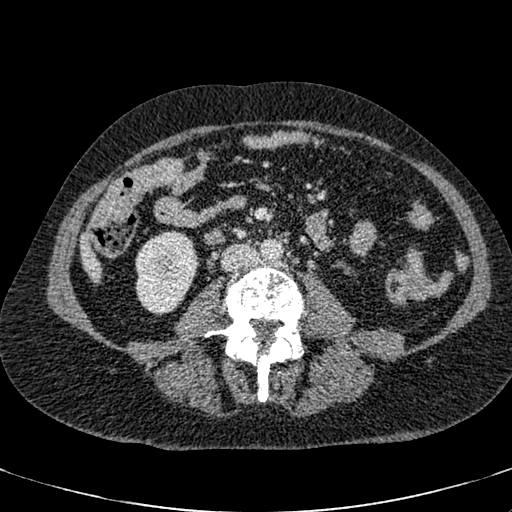 CT scan slice. Image size 512x512.
Liver at 79, 235, 101, 279.
Kidney at 136, 232, 197, 313.